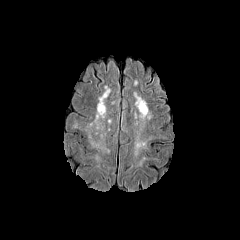
FLAIR MR image.
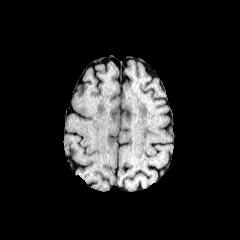
T1-weighted MR image of the same slice.
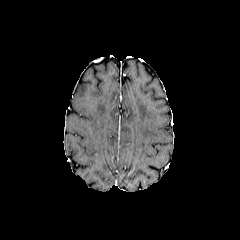
Post-contrast T1-weighted magnetic resonance.
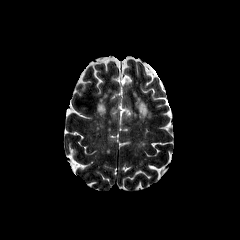
T2-weighted magnetic resonance.
Head.
edema: 97,99,105,116